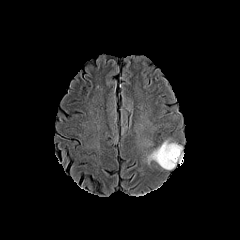
FLAIR MRI.
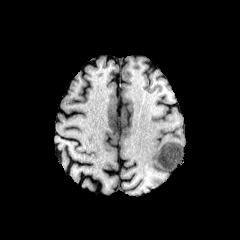
T1-weighted MR image.
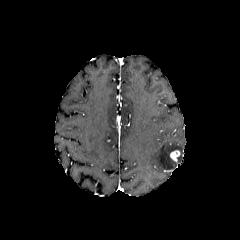
Post-contrast T1-weighted MRI.
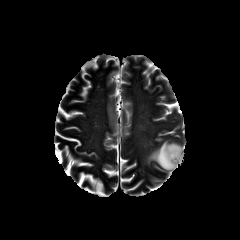
T2-weighted MR.
{"enhancing_tumor": ["rect(171, 151, 179, 161)"], "edema": ["rect(151, 143, 184, 169)"]}